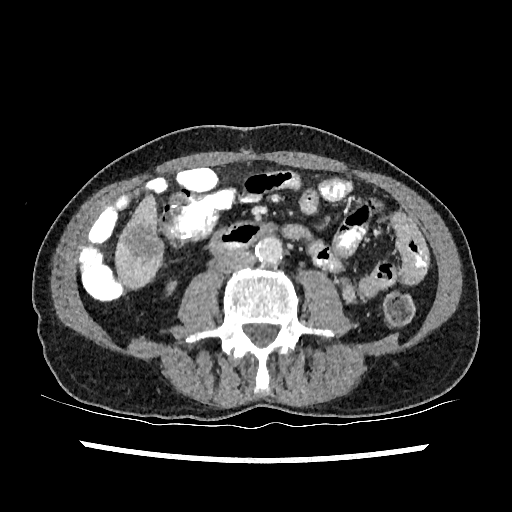
Computed tomography

focal_liver_lesion:
  - <bbox>124, 224, 162, 258</bbox>
liver:
  - <bbox>116, 195, 161, 287</bbox>